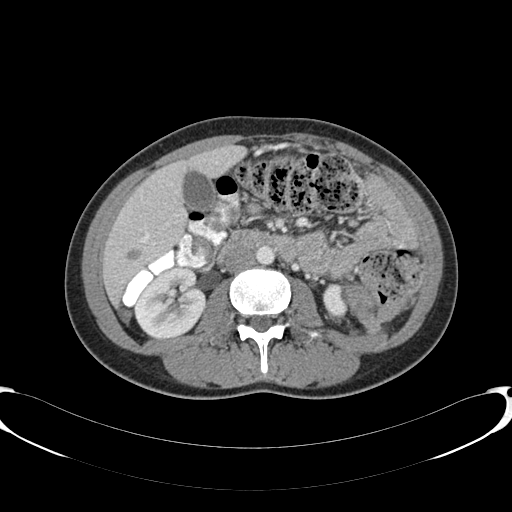
Computed tomography
• hepatic lesion: (x1=129, y1=250, x2=137, y2=260)
• liver: (x1=102, y1=145, x2=245, y2=302)
• kidney: (x1=135, y1=268, x2=204, y2=337), (x1=324, y1=285, x2=344, y2=314)